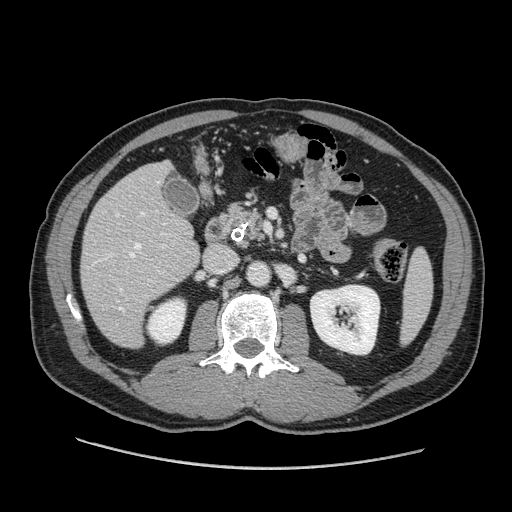
CT slice

Segmented structures:
- pancreas: 225 203 266 249